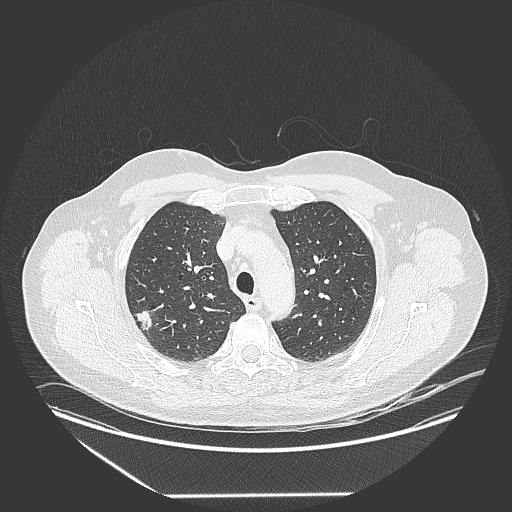 Lung; CT
Lung tumor = <bbox>133, 310, 152, 331</bbox>.